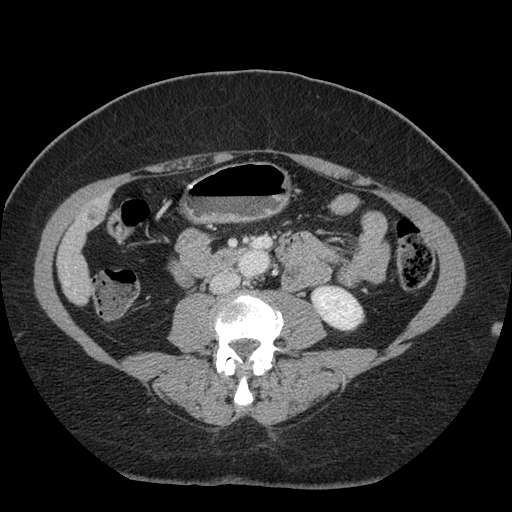 Abdomen. CT image.

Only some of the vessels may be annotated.
* liver tumor: box(86, 206, 103, 222)